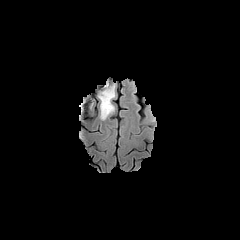
FLAIR MR.
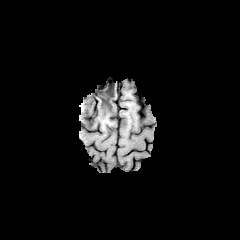
T1-weighted magnetic resonance.
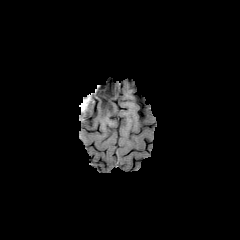
Post-contrast T1-weighted MR of the same slice.
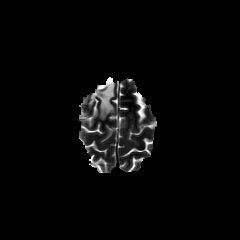
T2-weighted MRI.
non-enhancing tumor core: left=96, top=83, right=115, bottom=119 | edema: left=90, top=98, right=100, bottom=109